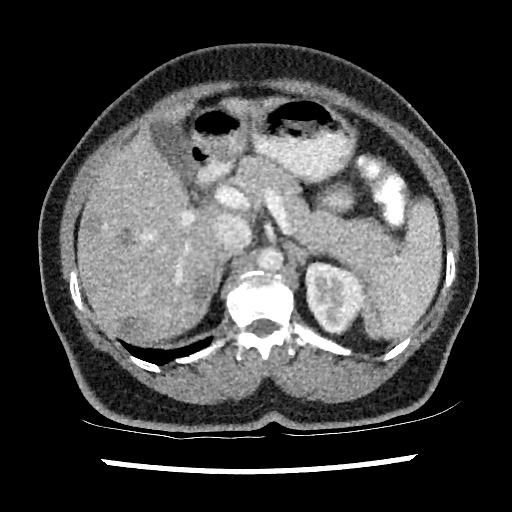

Image size 512x512; Abdomen; CT scan slice
kidney: left=306, top=263, right=364, bottom=332 | liver: left=78, top=127, right=220, bottom=341; left=223, top=99, right=254, bottom=115; left=160, top=103, right=190, bottom=124; left=262, top=98, right=283, bottom=108 | hepatic lesion: left=88, top=284, right=95, bottom=294; left=86, top=219, right=99, bottom=232; left=117, top=318, right=139, bottom=339; left=119, top=232, right=135, bottom=247; left=195, top=274, right=210, bottom=304